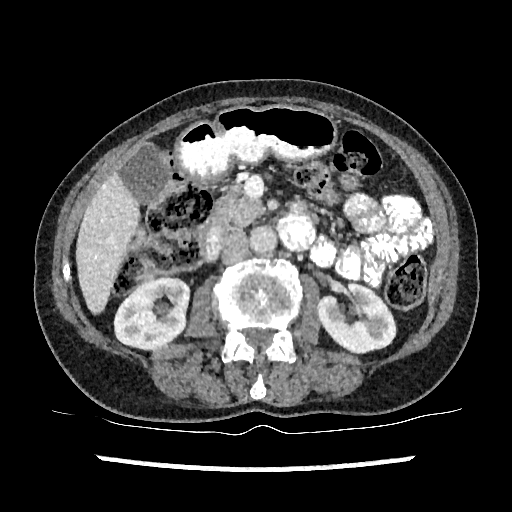 512x512 px, CT slice

The liver is located at (x1=77, y1=174, x2=139, y2=313). 2 kidney regions are bounded by (x1=319, y1=284, x2=395, y2=351), (x1=115, y1=279, x2=188, y2=348).